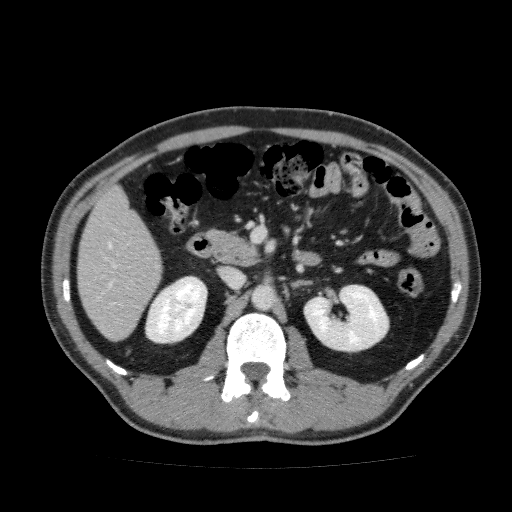
512x512; CT
Kidney at <box>145,277,206,342</box>, <box>304,285,388,350</box>.
Liver at <box>77,184,162,340</box>.